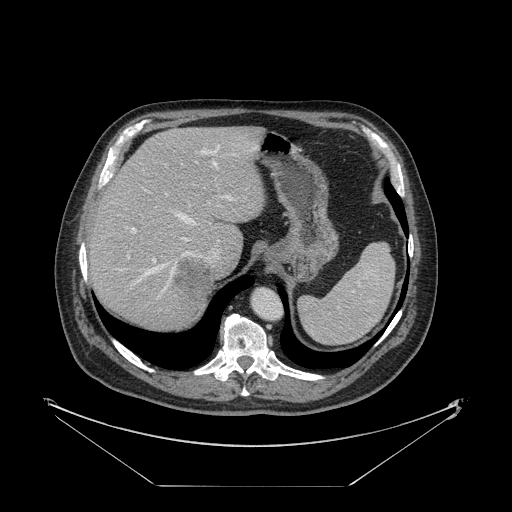
Abdomen | CT

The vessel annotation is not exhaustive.
<segmentation>
  <liver_tumor>[174, 258, 212, 302]</liver_tumor>
  <hepatic_vessel>[131, 228, 135, 232], [183, 238, 186, 239], [153, 258, 154, 261], [165, 164, 166, 166], [195, 161, 196, 162], [200, 150, 206, 154], [221, 196, 230, 198], [127, 253, 129, 256], [212, 151, 215, 153], [212, 160, 215, 165], [217, 145, 219, 147]</hepatic_vessel>
</segmentation>